FLAIR MR.
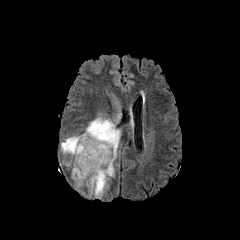
T1-weighted MRI.
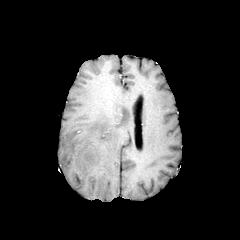
Post-contrast T1-weighted MR.
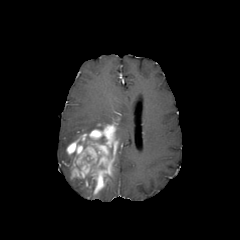
T2-weighted MR image.
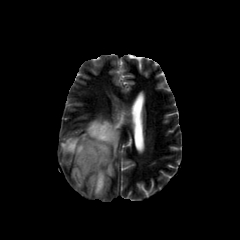
Image size 240x240; Brain
{
  "enhancing_tumor": [
    "[x1=66, y1=122, x2=118, y2=194]"
  ],
  "non-enhancing_tumor_core": [
    "[x1=83, y1=134, x2=91, y2=148]"
  ],
  "edema": [
    "[x1=116, y1=128, x2=120, y2=144]",
    "[x1=60, y1=135, x2=79, y2=154]",
    "[x1=94, y1=181, x2=108, y2=198]",
    "[x1=74, y1=177, x2=86, y2=187]",
    "[x1=88, y1=177, x2=93, y2=197]",
    "[x1=84, y1=113, x2=112, y2=133]"
  ]
}